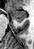

MRI slice
The posterior hippocampus lies within 17:21:21:22. The anterior hippocampus is located at 8:7:26:20.